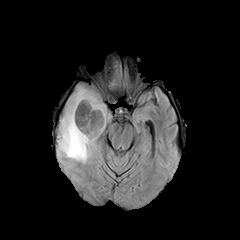
FLAIR MR image.
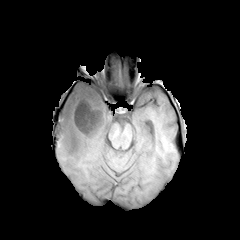
Same slice, T1-weighted MRI.
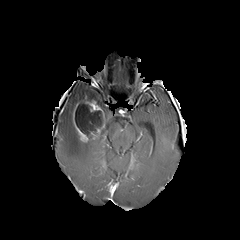
Same slice, post-contrast T1-weighted MR image.
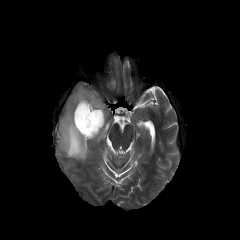
T2-weighted MR image.
Brain, Image size 240x240
{
  "edema": [
    "left=58, top=86, right=108, bottom=162"
  ],
  "non-enhancing_tumor_core": [
    "left=72, top=96, right=105, bottom=137"
  ],
  "enhancing_tumor": [
    "left=74, top=122, right=87, bottom=141",
    "left=89, top=100, right=103, bottom=117"
  ]
}